Liver, CT scan slice
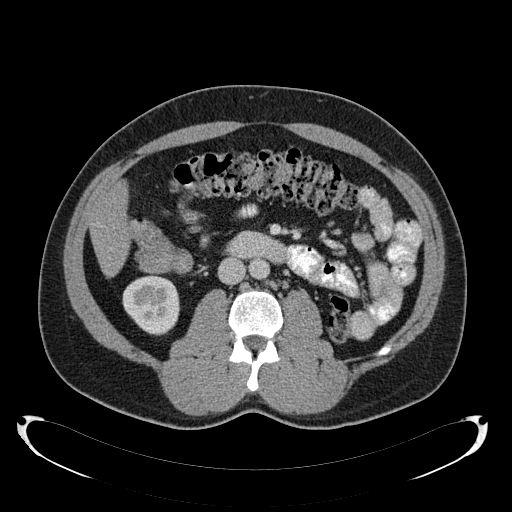

Kidney — box(123, 276, 178, 333).
Liver — box(90, 182, 130, 274).